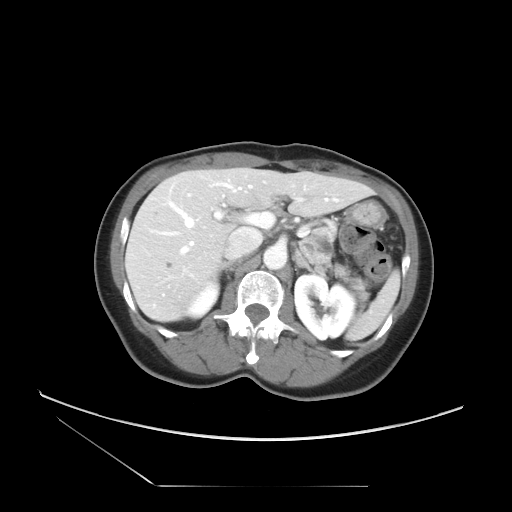
CT image
Pancreas at (x1=297, y1=226, x2=367, y2=304).